MR; Hippocampus; Slice 13/35; Field of view 35x48 mm; Image size 35x48

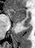

The anterior hippocampus is located at 7:7:26:22.